Head | Field of view 240 mm wide, 1.00 mm slice spacing | Slice index 36
FLAIR MR image.
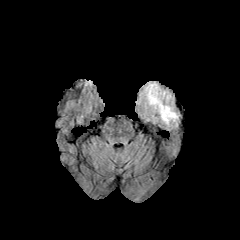
T1-weighted MRI.
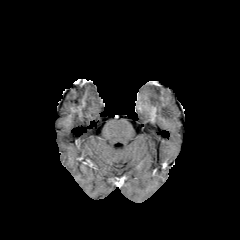
Post-contrast T1-weighted MR.
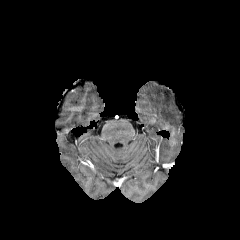
T2-weighted magnetic resonance.
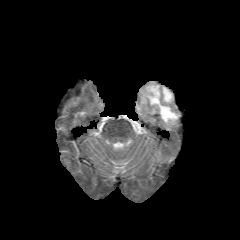
edema:
  - (135, 82, 180, 126)